CT, Abdomen, Slice index 47 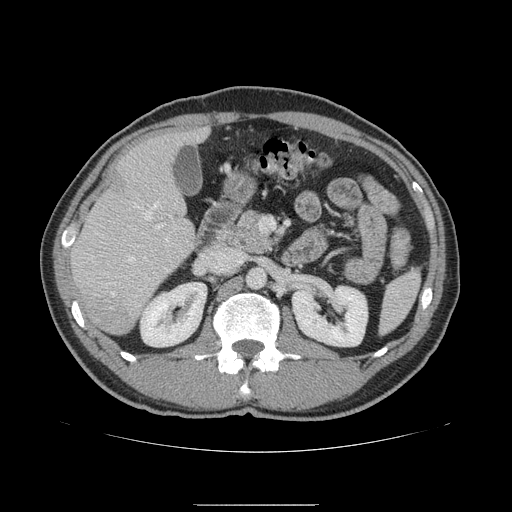 The pancreas is located at bbox(217, 210, 273, 253).